Brain
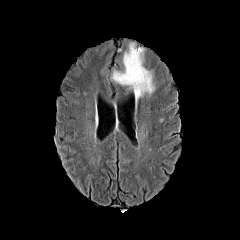
FLAIR MR.
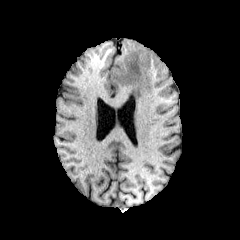
T1-weighted MR.
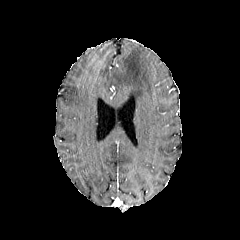
Post-contrast T1-weighted MR.
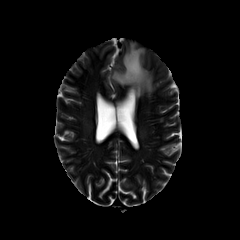
T2-weighted MR image of the same slice.
The edema lies within bbox=[111, 42, 154, 100].